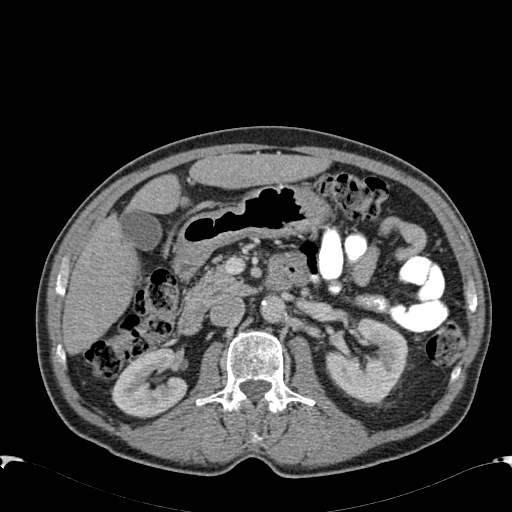 CT slice. <segmentation>
  <kidney>[x1=326, y1=319, x2=407, y2=402], [x1=112, y1=349, x2=186, y2=416]</kidney>
  <liver>[x1=191, y1=155, x2=330, y2=187], [x1=63, y1=214, x2=137, y2=353], [x1=129, y1=176, x2=182, y2=212]</liver>
</segmentation>